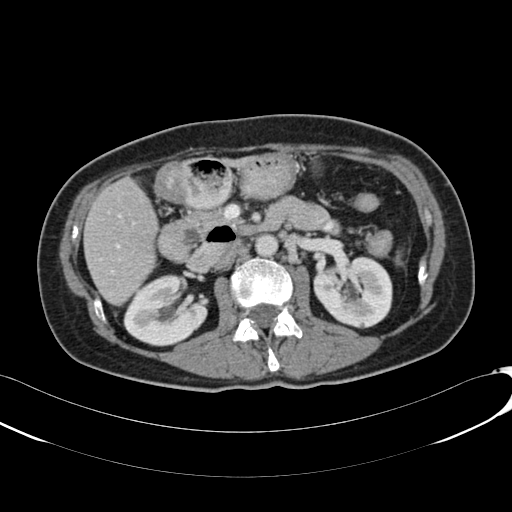 CT; Abdomen

2 liver regions are located at [83,178,157,303], [222,157,254,167]. 2 kidney regions are bounded by [314,258,391,326], [125,276,206,344].